Slice index 100; Field of view 240x240 mm
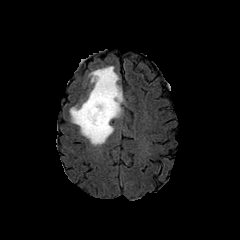
FLAIR MR image.
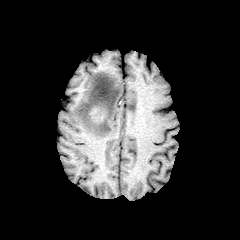
T1-weighted magnetic resonance of the same slice.
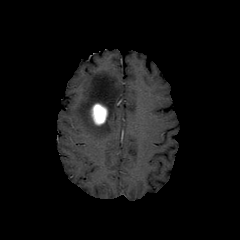
Post-contrast T1-weighted MRI of the same slice.
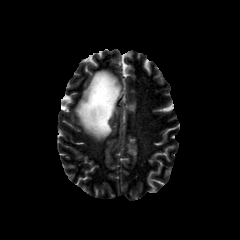
Same slice, T2-weighted MR.
Enhancing tumor = (90,103,108,125).
Edema = (69,66,123,145).